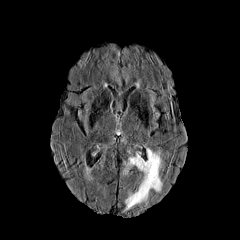
FLAIR MRI.
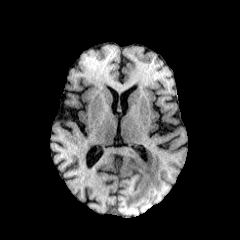
Same slice, T1-weighted MR.
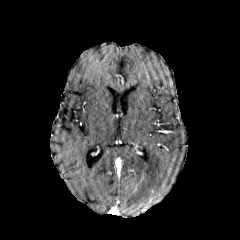
Post-contrast T1-weighted MR of the same slice.
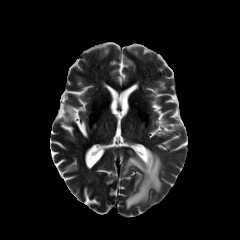
T2-weighted MR image.
{"edema": ["(122,148,162,209)"]}